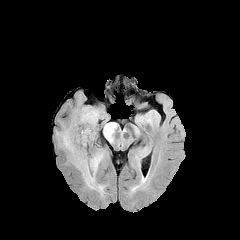
FLAIR MR.
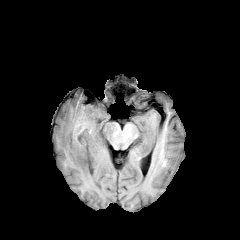
Same slice, T1-weighted MRI.
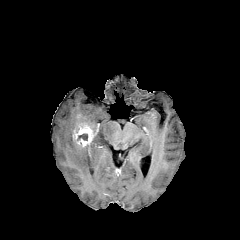
Post-contrast T1-weighted MRI.
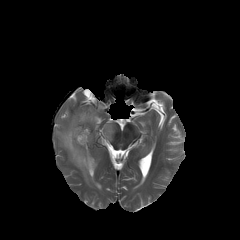
Same slice, T2-weighted magnetic resonance.
Head
non-enhancing_tumor_core:
  - 77 134 88 140
edema:
  - 103 122 115 142
  - 79 107 103 126
  - 61 130 107 195
enhancing_tumor:
  - 73 125 93 146